FLAIR MR.
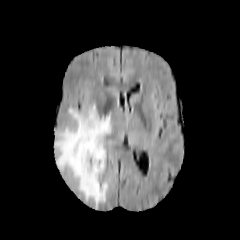
T1-weighted MR.
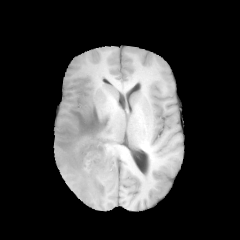
Post-contrast T1-weighted MR image.
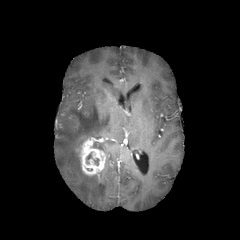
T2-weighted magnetic resonance.
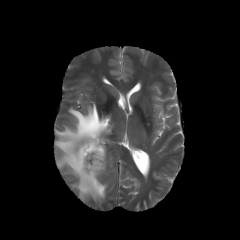
Image size 240x240.
edema: bbox(55, 104, 113, 204) | enhancing tumor: bbox(78, 139, 105, 175)